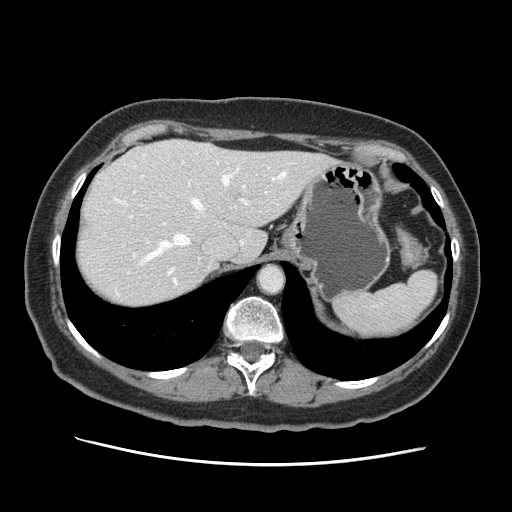
512x512; CT slice

Spleen — bbox=[334, 270, 438, 338].